Hippocampus, MR

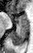

2 anterior hippocampus regions appear at (left=9, top=14, right=12, bottom=17), (left=18, top=13, right=27, bottom=22). The posterior hippocampus is located at (left=10, top=23, right=28, bottom=45).